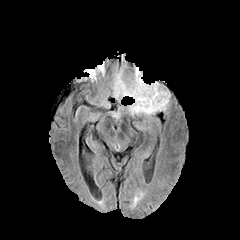
FLAIR MRI.
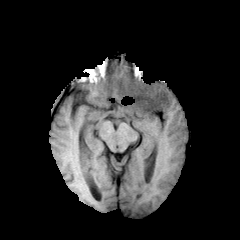
T1-weighted MR image.
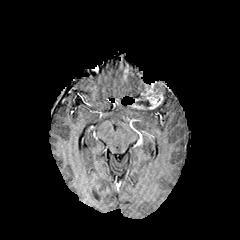
Post-contrast T1-weighted MR of the same slice.
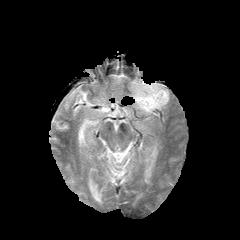
Same slice, T2-weighted MRI.
Brain
edema:
  - 130:85:169:114
  - 112:69:144:97
non-enhancing_tumor_core:
  - 136:100:150:106
enhancing_tumor:
  - 135:82:164:109